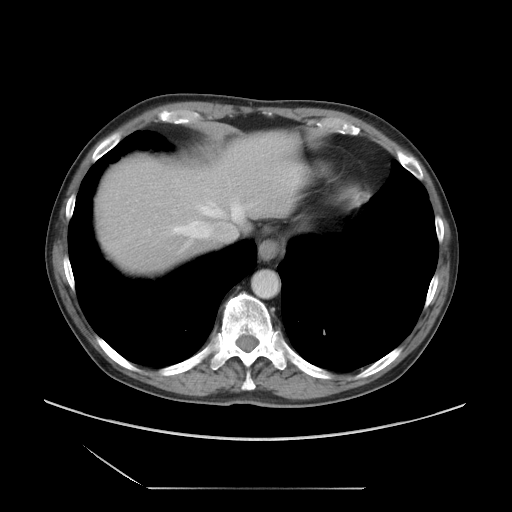

CT slice. Abdomen.

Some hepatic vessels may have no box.
5 hepatic vessel regions are located at <box>174,221,237,240</box>, <box>149,230,149,233</box>, <box>186,242,190,245</box>, <box>198,203,221,216</box>, <box>232,204,244,220</box>.